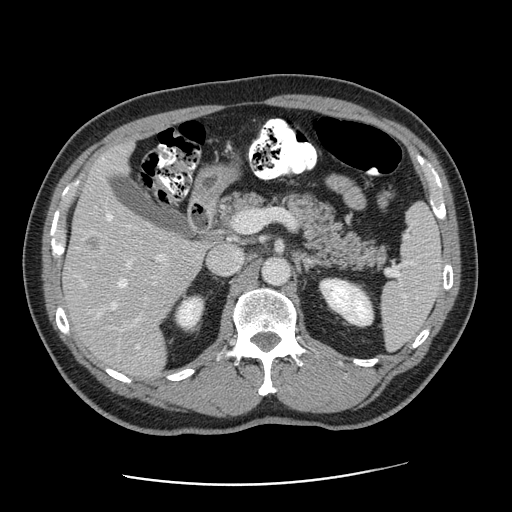

CT image | 512x512 px
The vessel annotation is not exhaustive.
Liver tumor: 81, 233, 107, 254.
Hepatic vessel: 209, 244, 243, 274; 156, 254, 164, 260; 107, 214, 112, 218; 135, 319, 137, 322; 234, 213, 250, 232; 137, 346, 139, 347; 112, 303, 116, 308; 119, 279, 126, 286; 203, 245, 208, 247; 129, 260, 132, 264; 97, 314, 100, 316; 84, 284, 86, 285.